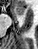 MR image | Image size 38x49 | Medial temporal lobe

Anterior hippocampus — box=[13, 7, 24, 16].